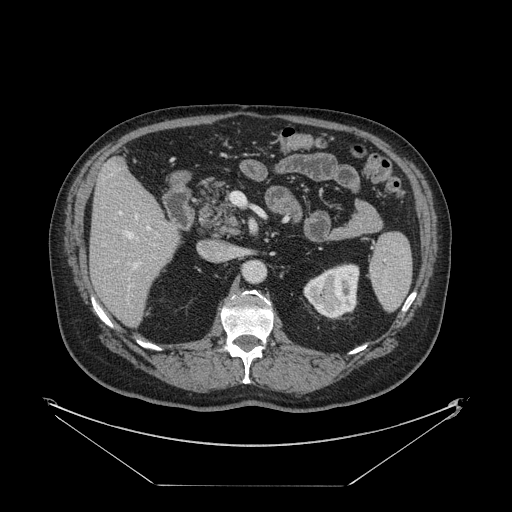 Abdomen; CT scan slice
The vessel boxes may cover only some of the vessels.
Findings:
- hepatic vessel: l=146, t=227, r=149, b=228; l=132, t=263, r=136, b=266